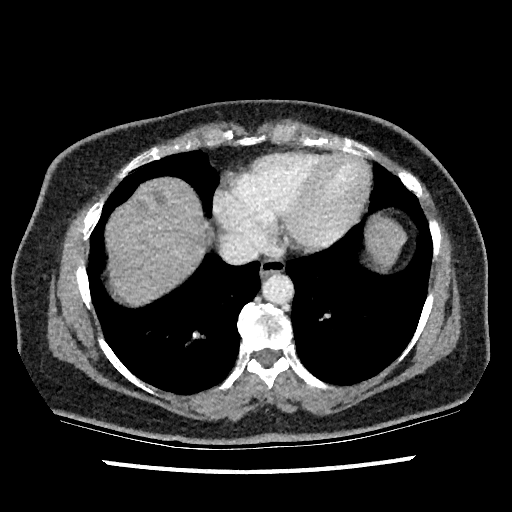
Abdomen | CT
Liver lesion — (x1=138, y1=201, x2=147, y2=211), (x1=152, y1=191, x2=163, y2=204).
Liver — (x1=367, y1=219, x2=405, y2=263), (x1=106, y1=178, x2=205, y2=303).